CT scan slice, Slice 375 of 781, 512x512, Liver, Image width 400 mm 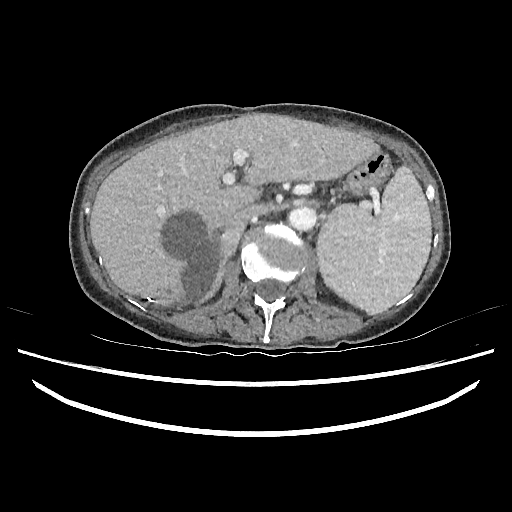 Liver — l=90, t=115, r=375, b=305.
Liver lesion — l=163, t=214, r=219, b=303.